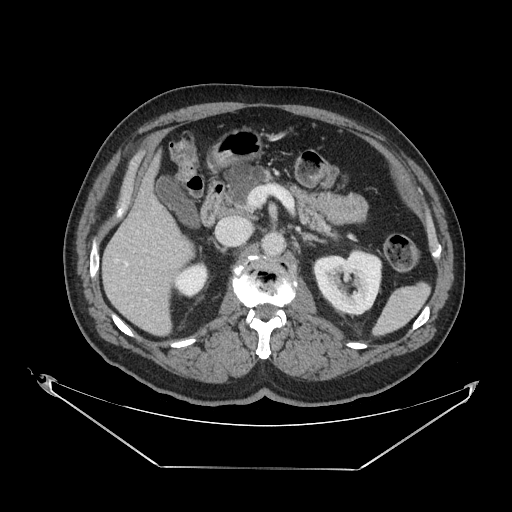
CT slice.
The pancreatic tumor lies within (227,165,262,202). The pancreas is at (223,161,341,240).